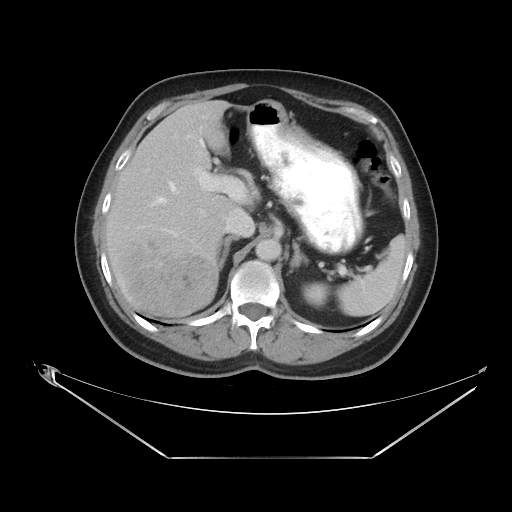 Liver. CT scan slice.
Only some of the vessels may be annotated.
<segmentation>
  <hepatic_vessel>170, 183, 174, 190; 199, 173, 214, 189; 157, 198, 165, 201</hepatic_vessel>
  <liver_tumor>115, 234, 216, 316</liver_tumor>
</segmentation>